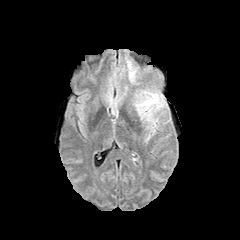
FLAIR magnetic resonance.
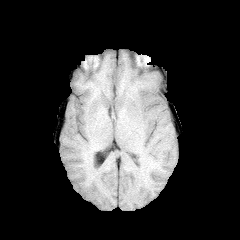
T1-weighted magnetic resonance.
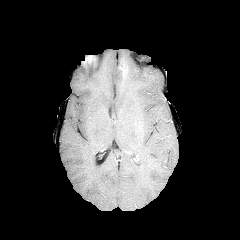
Post-contrast T1-weighted MR of the same slice.
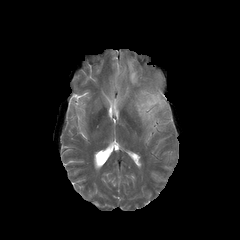
T2-weighted magnetic resonance.
Edema: (x1=134, y1=89, x2=165, y2=132).